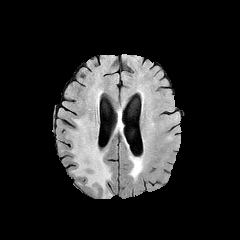
FLAIR magnetic resonance.
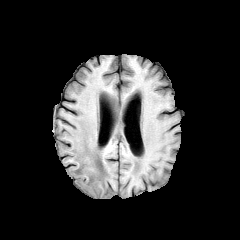
Same slice, T1-weighted MR.
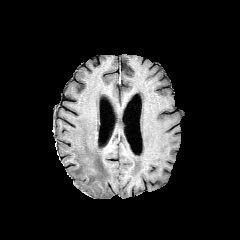
Same slice, post-contrast T1-weighted MRI.
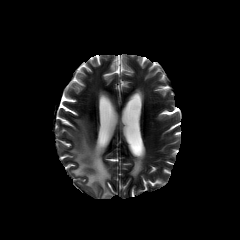
Same slice, T2-weighted MR image.
Edema: bounding box x1=129 y1=156 x2=143 y2=179, x1=70 y1=118 x2=111 y2=195.